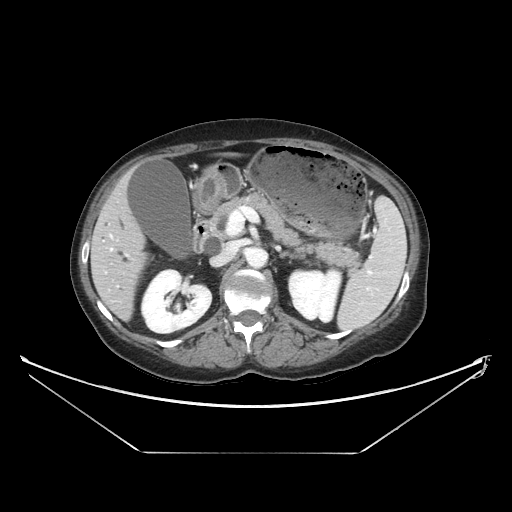 Computed tomography; Abdomen

The pancreas lies within l=211, t=192, r=360, b=268.